MR image 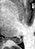
posterior hippocampus: (10, 36, 22, 43)